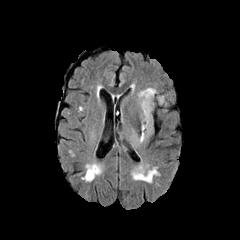
FLAIR MR image.
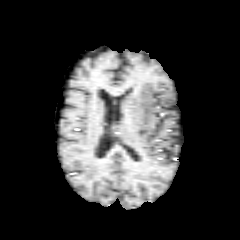
T1-weighted MR image.
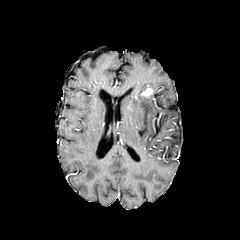
Post-contrast T1-weighted magnetic resonance.
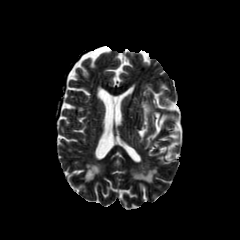
T2-weighted MRI.
240x240; Brain
* edema: box(138, 87, 155, 142)